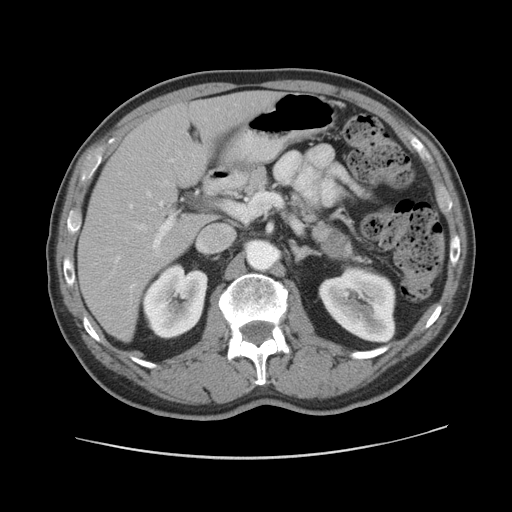 512x512 px. Computed tomography.
The pancreatic tumor is located at 324,234,346,258. The pancreas appears at 246,166,369,265.